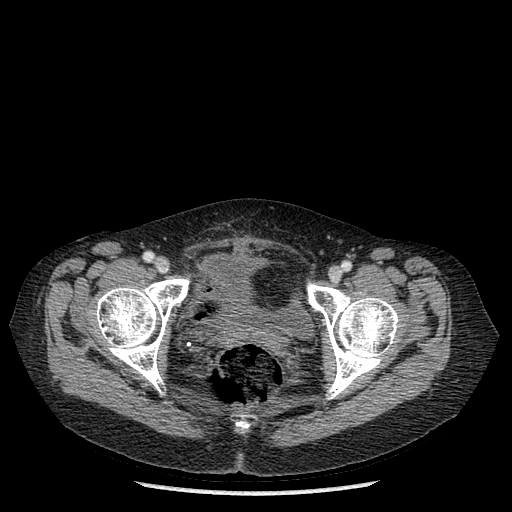
CT slice | Pelvis

Urinary bladder: bounding box region(191, 252, 301, 344).
Bone: bounding box region(307, 283, 400, 399); region(236, 421, 249, 428); region(93, 277, 189, 392).